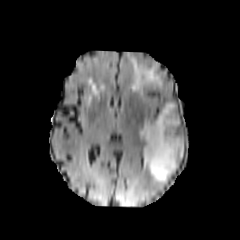
FLAIR MRI.
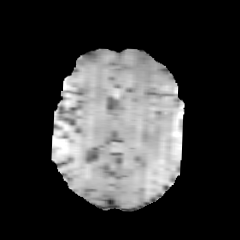
T1-weighted MRI of the same slice.
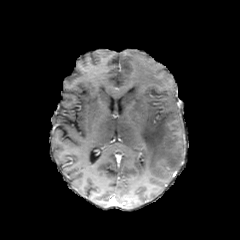
Same slice, post-contrast T1-weighted MR image.
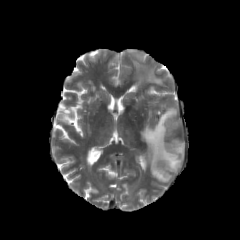
Same slice, T2-weighted magnetic resonance.
240x240 px.
<segmentation>
  <edema>128, 54, 164, 93; 137, 104, 183, 181</edema>
</segmentation>